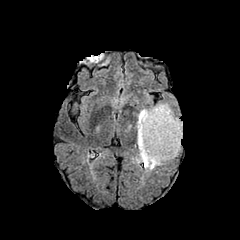
FLAIR MRI.
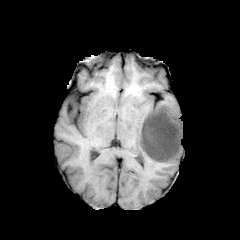
T1-weighted MR of the same slice.
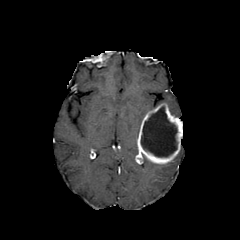
Post-contrast T1-weighted MR image.
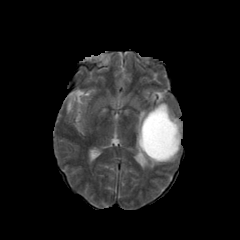
T2-weighted MR image.
2 edema regions are located at (143,160,160,171), (134,106,154,151). The enhancing tumor is bounded by (137,103,182,164). The non-enhancing tumor core is located at (141,107,176,156).